Abdomen, 512x512, CT image
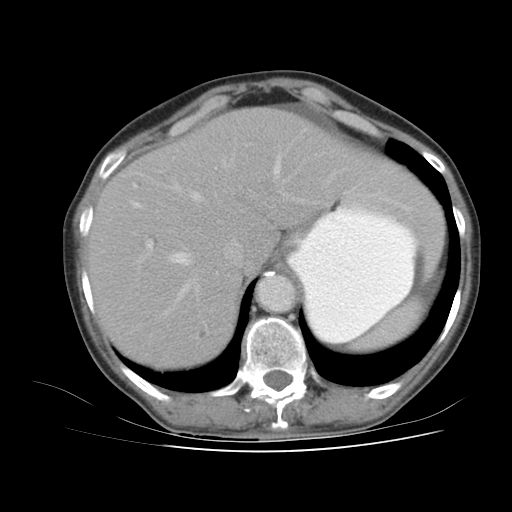

Spleen at (x1=350, y1=299, x2=424, y2=350).